240x240 px; Slice 113/155
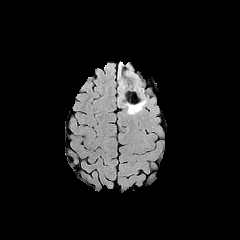
FLAIR MR.
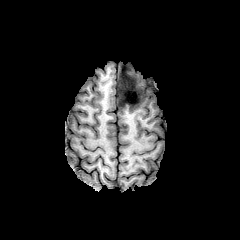
T1-weighted MRI of the same slice.
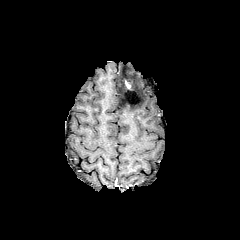
Same slice, post-contrast T1-weighted MR.
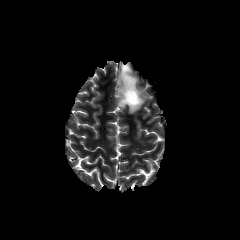
T2-weighted MRI of the same slice.
{"edema": ["<bbox>128, 91, 136, 100</bbox>", "<bbox>117, 65, 146, 114</bbox>"], "non-enhancing_tumor_core": ["<bbox>118, 73, 142, 109</bbox>"]}